240x240
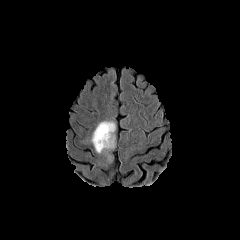
FLAIR magnetic resonance.
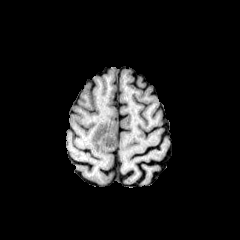
Same slice, T1-weighted MR image.
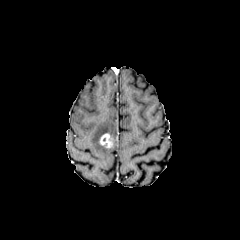
Post-contrast T1-weighted magnetic resonance.
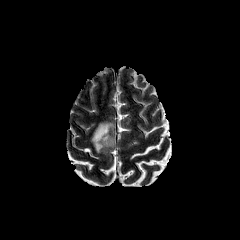
T2-weighted MR of the same slice.
{"edema": ["l=92, t=121, r=115, b=152"], "enhancing_tumor": ["l=99, t=133, r=113, b=148"]}